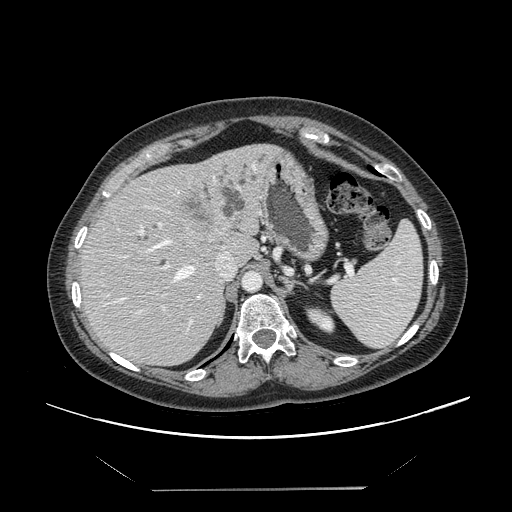 CT. Image size 512x512. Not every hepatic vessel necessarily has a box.
Annotated regions:
* hepatic vessel: (left=145, top=238, right=171, bottom=252), (left=162, top=306, right=165, bottom=310), (left=158, top=223, right=162, bottom=227), (left=137, top=225, right=143, bottom=234), (left=112, top=298, right=125, bottom=302), (left=215, top=246, right=235, bottom=279), (left=187, top=317, right=192, bottom=320), (left=161, top=263, right=169, bottom=269), (left=134, top=311, right=143, bottom=317), (left=212, top=175, right=215, bottom=181), (left=104, top=303, right=110, bottom=305), (left=173, top=265, right=196, bottom=282)
* liver tumor: (left=172, top=185, right=222, bottom=235)